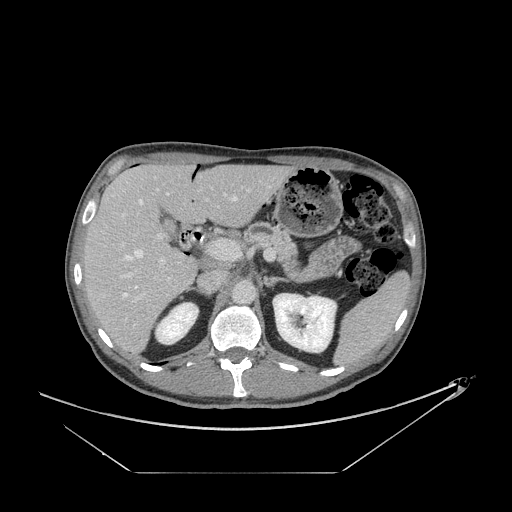

CT | Image size 512x512 | Abdomen
The pancreas is located at rect(244, 222, 297, 271).